CT
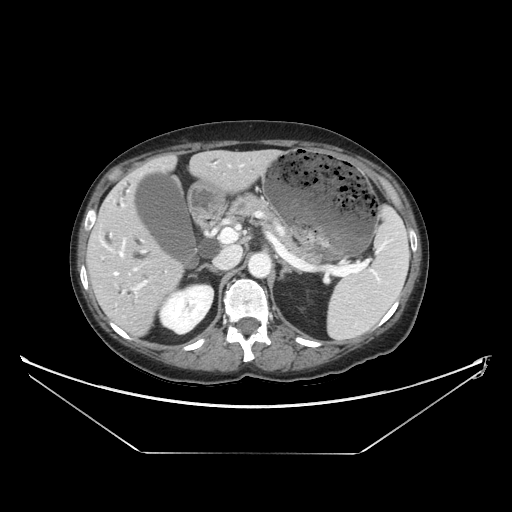

The pancreas is located at 229, 193, 320, 261.